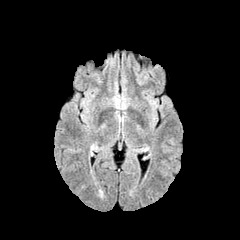
FLAIR MRI.
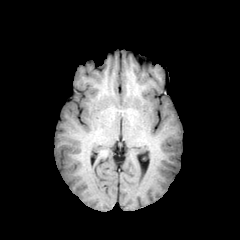
T1-weighted MR image of the same slice.
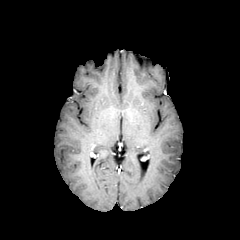
Post-contrast T1-weighted magnetic resonance.
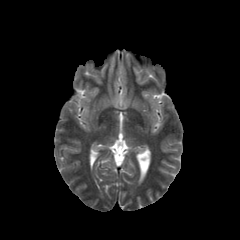
T2-weighted MRI of the same slice.
240x240 px.
edema:
  - 114, 94, 128, 108